Image width 240 mm | Slice 69 of 155
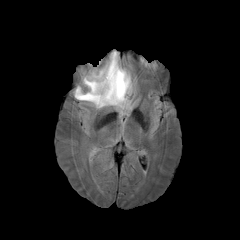
FLAIR MR.
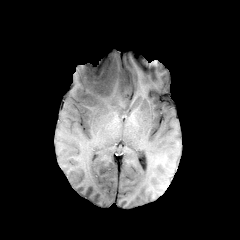
T1-weighted MRI.
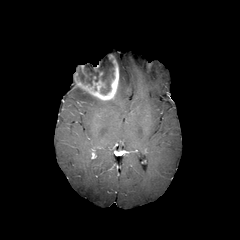
Same slice, post-contrast T1-weighted MR.
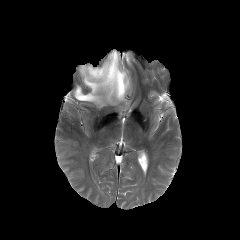
Same slice, T2-weighted MR.
The enhancing tumor appears at (74, 60, 118, 101). The non-enhancing tumor core is bounded by (73, 55, 116, 94). The edema is located at (73, 50, 135, 117).